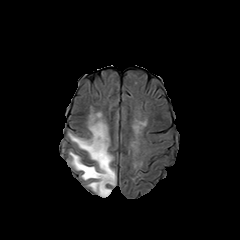
FLAIR magnetic resonance.
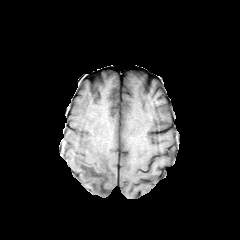
T1-weighted MR.
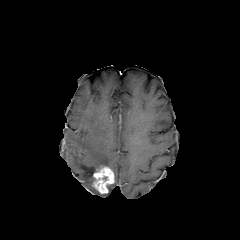
Post-contrast T1-weighted MR.
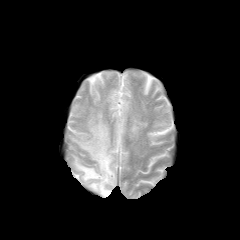
T2-weighted MRI.
Head; 240x240 px
{"edema": ["[x1=69, y1=115, x2=116, y2=197]"], "enhancing_tumor": ["[x1=92, y1=165, x2=114, y2=193]"]}